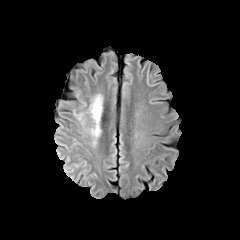
FLAIR magnetic resonance.
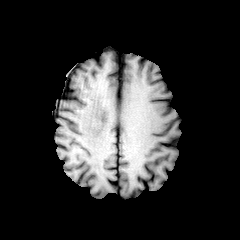
T1-weighted MRI.
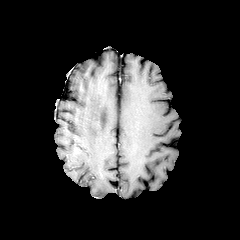
Post-contrast T1-weighted MRI of the same slice.
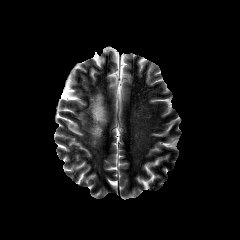
T2-weighted MRI.
Head; 240x240 px
Edema: 86:93:103:145, 73:112:85:125.